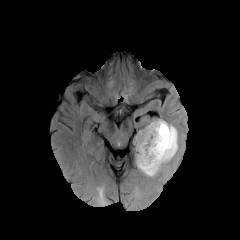
FLAIR MR image.
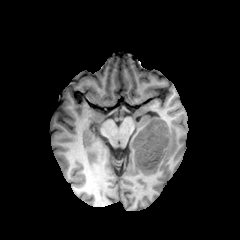
T1-weighted magnetic resonance.
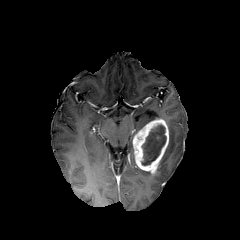
Same slice, post-contrast T1-weighted magnetic resonance.
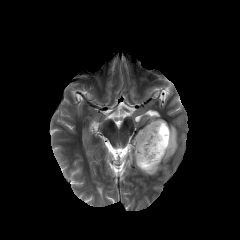
T2-weighted MR image.
Head
edema: 137 122 178 176 | enhancing tumor: 133 119 169 173 | non-enhancing tumor core: 142 124 165 165